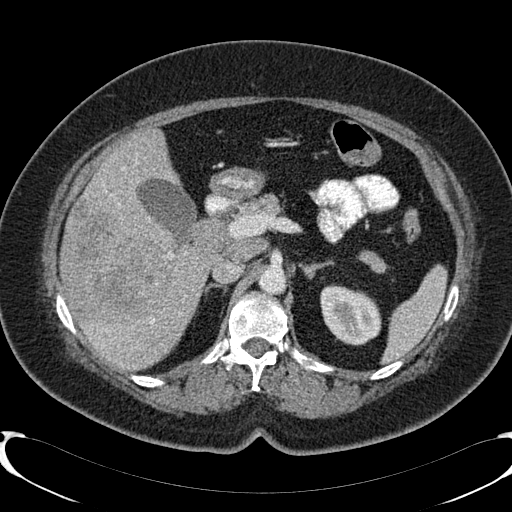 Computed tomography.

Findings:
* kidney: l=321, t=287, r=379, b=344
* liver: l=61, t=215, r=71, b=306; l=78, t=128, r=212, b=369
* hepatic lesion: l=63, t=202, r=171, b=320